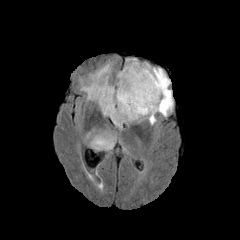
FLAIR MR.
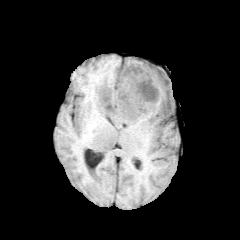
Same slice, T1-weighted MRI.
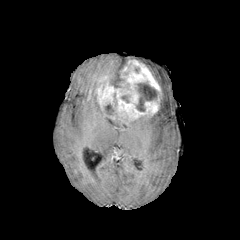
Post-contrast T1-weighted MR image.
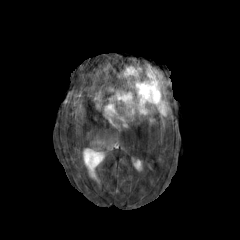
T2-weighted MR image.
Head
The enhancing tumor is bounded by <bbox>95, 59, 160, 124</bbox>. 4 edema regions are located at <bbox>90, 131, 116, 150</bbox>, <bbox>112, 121, 123, 130</bbox>, <bbox>80, 60, 116, 111</bbox>, <bbox>126, 61, 173, 127</bbox>. 3 non-enhancing tumor core regions appear at <bbox>120, 94, 130, 102</bbox>, <bbox>104, 103, 115, 116</bbox>, <bbox>135, 81, 159, 112</bbox>.